Head; 240x240 px
FLAIR MR image.
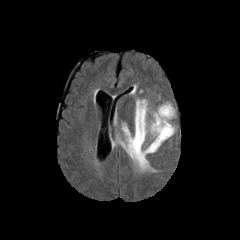
T1-weighted MR image.
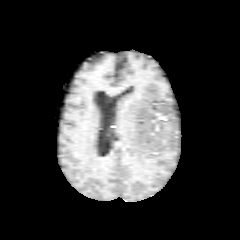
Post-contrast T1-weighted MRI.
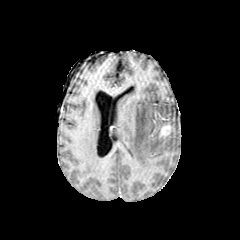
T2-weighted magnetic resonance.
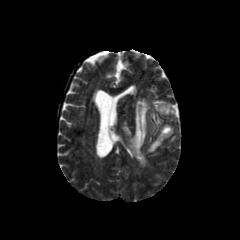
edema:
  - x1=122, y1=99, x2=174, y2=169
enhancing_tumor:
  - x1=160, y1=125, x2=172, y2=136